Field of view 240 mm wide, 1.00 mm slice spacing, Image size 240x240, Slice 113/155
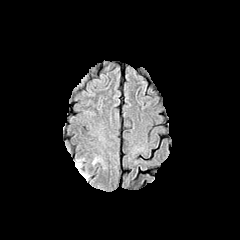
FLAIR MR image.
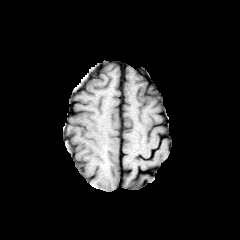
Same slice, T1-weighted magnetic resonance.
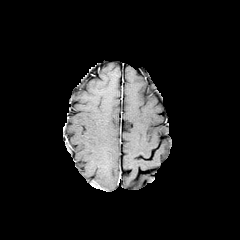
Post-contrast T1-weighted MRI.
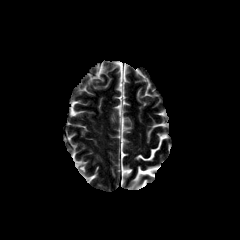
Same slice, T2-weighted MR image.
Segmented structures:
- edema: 75 159 89 179